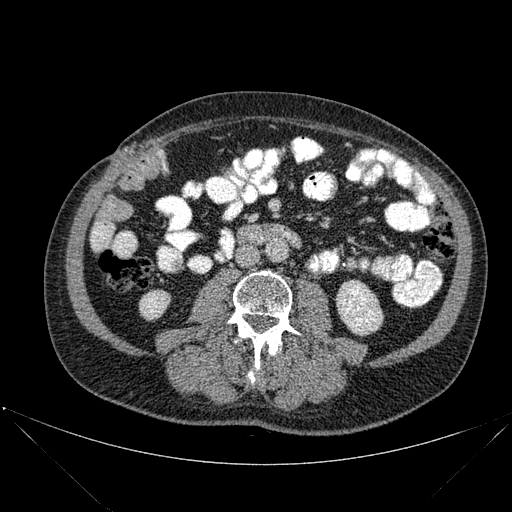
Abdomen | CT scan slice
Kidney: rect(336, 280, 382, 334); rect(139, 291, 169, 319).
Bone: rect(228, 271, 299, 371); rect(248, 371, 254, 382).